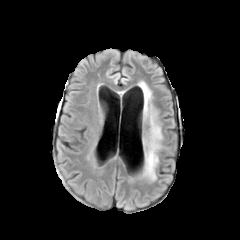
FLAIR MR.
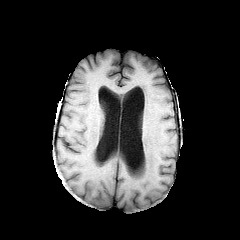
T1-weighted MR image.
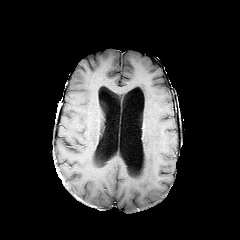
Post-contrast T1-weighted MR image.
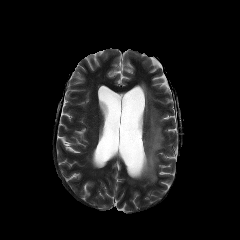
T2-weighted MR of the same slice.
240x240
Edema: bounding box (x1=139, y1=82, x2=163, y2=180).